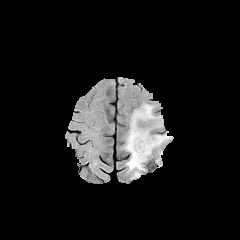
FLAIR magnetic resonance.
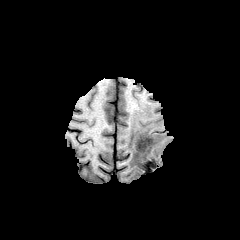
Same slice, T1-weighted MRI.
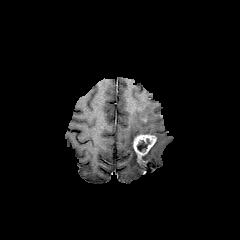
Same slice, post-contrast T1-weighted MR image.
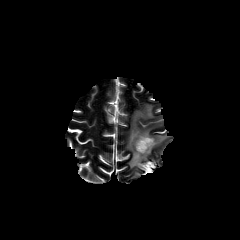
T2-weighted MR image of the same slice.
The enhancing tumor lies within x1=133, y1=134, x2=156, y2=163. The edema is at x1=126, y1=106, x2=167, y2=175. The non-enhancing tumor core is located at x1=137, y1=140, x2=149, y2=151.